512x512, Computed tomography 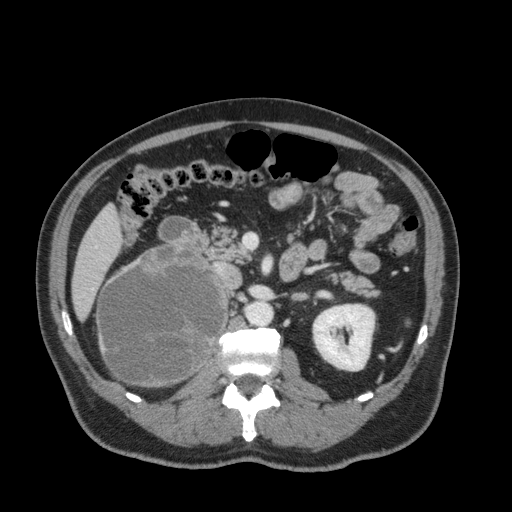 The liver lies within (73,205,121,317). The kidney appears at (313,304,374,370).